Slice 62/155, Head
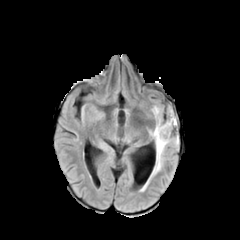
FLAIR MR.
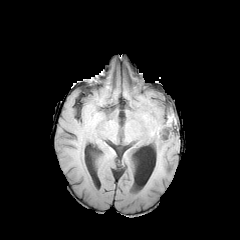
T1-weighted MRI.
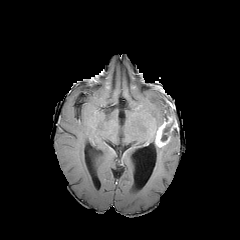
Post-contrast T1-weighted MR of the same slice.
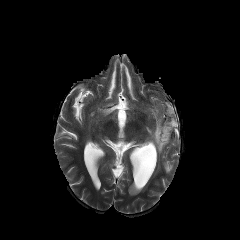
T2-weighted magnetic resonance.
2 edema regions are located at {"x1": 150, "y1": 102, "x2": 169, "y2": 129}, {"x1": 146, "y1": 128, "x2": 179, "y2": 185}. 2 non-enhancing tumor core regions are located at {"x1": 167, "y1": 102, "x2": 177, "y2": 123}, {"x1": 161, "y1": 120, "x2": 173, "y2": 141}. The enhancing tumor is bounded by {"x1": 154, "y1": 122, "x2": 168, "y2": 147}.